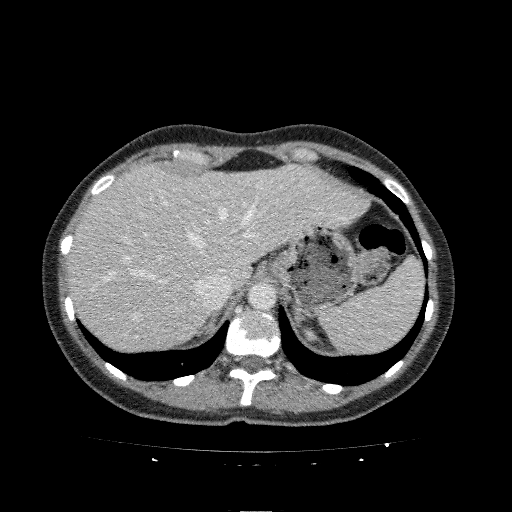
CT slice
Liver: bounding box (left=68, top=163, right=370, bottom=350).